FLAIR MRI.
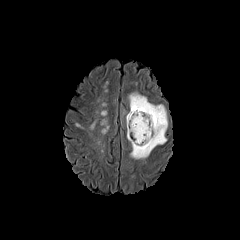
T1-weighted MR.
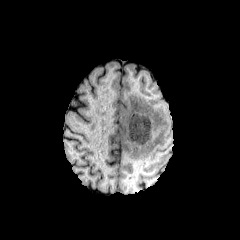
Post-contrast T1-weighted MR.
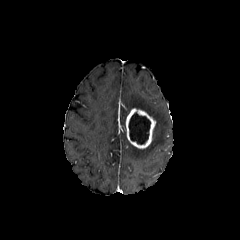
T2-weighted MR image.
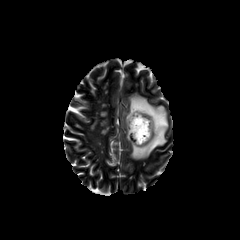
240x240.
{
  "enhancing_tumor": [
    "(x1=125, y1=108, x2=155, y2=148)"
  ],
  "non-enhancing_tumor_core": [
    "(x1=128, y1=112, x2=150, y2=144)"
  ],
  "edema": [
    "(x1=128, y1=94, x2=167, y2=159)"
  ]
}